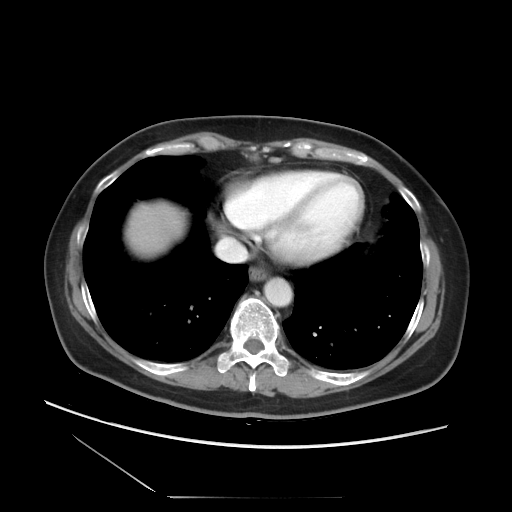

CT slice, Image size 512x512, Abdomen
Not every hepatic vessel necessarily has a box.
Annotated regions:
• hepatic vessel: <box>217,238,247,261</box>